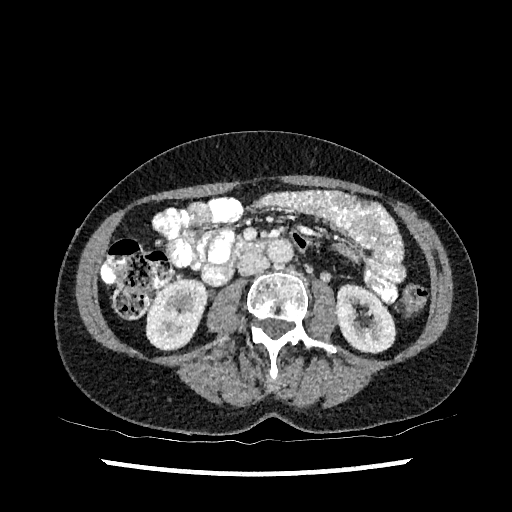
CT. 2 kidney regions are located at region(147, 280, 206, 349); region(337, 285, 394, 351).